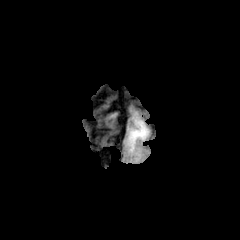
FLAIR magnetic resonance.
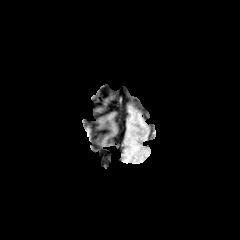
Same slice, T1-weighted magnetic resonance.
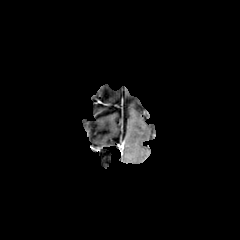
Post-contrast T1-weighted magnetic resonance.
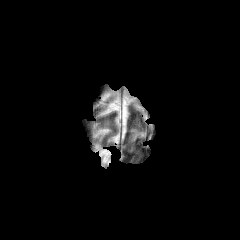
T2-weighted magnetic resonance.
The edema is located at x1=128, y1=119, x2=148, y2=151.